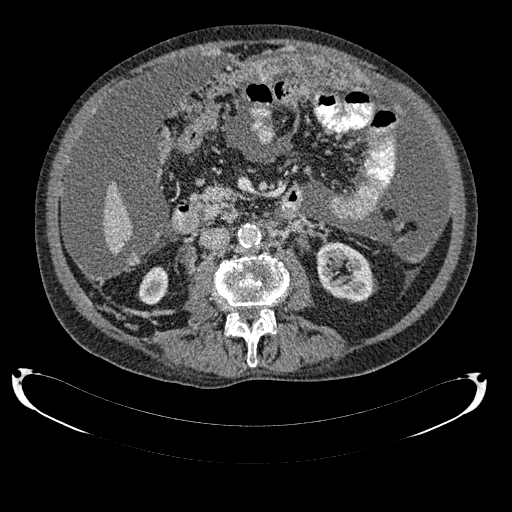

CT image; Abdomen; Image size 512x512
Annotated regions:
- kidney: left=317, top=242, right=372, bottom=301; left=139, top=267, right=167, bottom=304
- liver: left=103, top=181, right=131, bottom=253